Brain, Slice 97/155
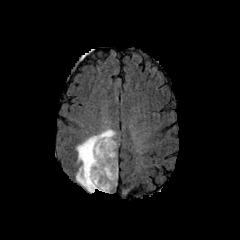
FLAIR magnetic resonance.
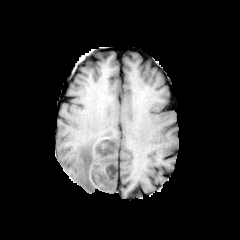
T1-weighted magnetic resonance of the same slice.
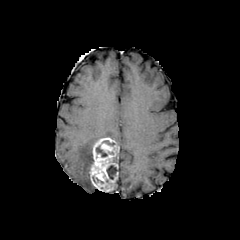
Post-contrast T1-weighted MR of the same slice.
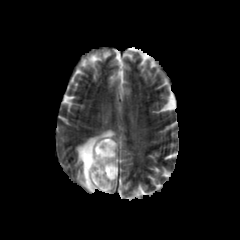
T2-weighted MR image.
Edema = [75,128,115,192].
Enhancing tumor = [89,137,117,192].
Non-enhancing tumor core = [106,165,117,179].